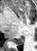

MRI
The posterior hippocampus is bounded by [x1=10, y1=37, x2=22, y2=44].